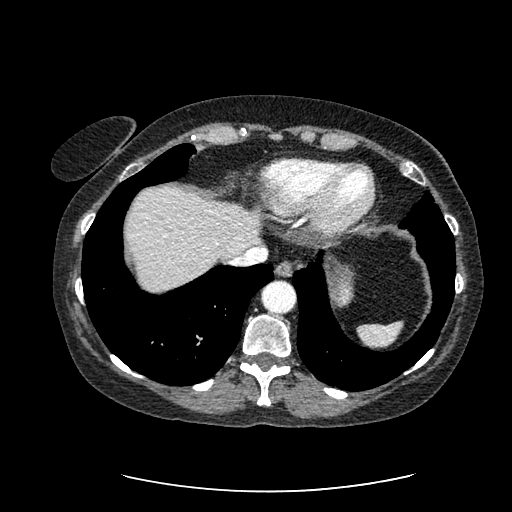

512x512 | CT
Liver = (127,188,261,289).